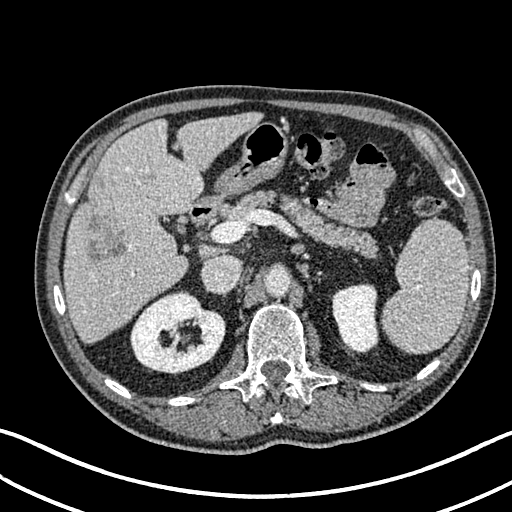

CT scan slice

<segmentation>
  <hepatic_lesion>x1=88 y1=213 x2=127 y2=258</hepatic_lesion>
  <kidney>x1=131 y1=293 x2=224 y2=372, x1=333 y1=285 x2=377 y2=351</kidney>
  <liver>x1=65 y1=112 x2=261 y2=342</liver>
</segmentation>